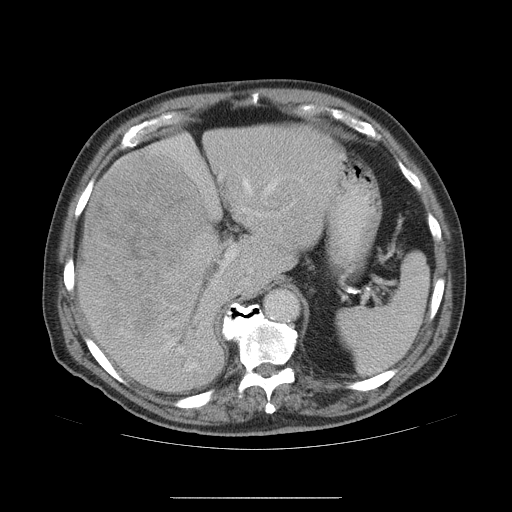
CT image, Abdomen

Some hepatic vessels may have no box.
Liver tumor at 79,154,211,338.
Hepatic vessel at 248,268,252,272; 211,201,217,214; 264,179,276,192; 197,345,206,352; 218,174,221,180; 220,248,236,273; 254,212,263,216; 245,159,246,160; 195,316,197,322; 187,364,196,370; 164,338,177,350; 243,179,252,193; 266,214,269,215; 247,217,252,224; 236,207,250,213.